Computed tomography. 512x512 px. Slice index 439.
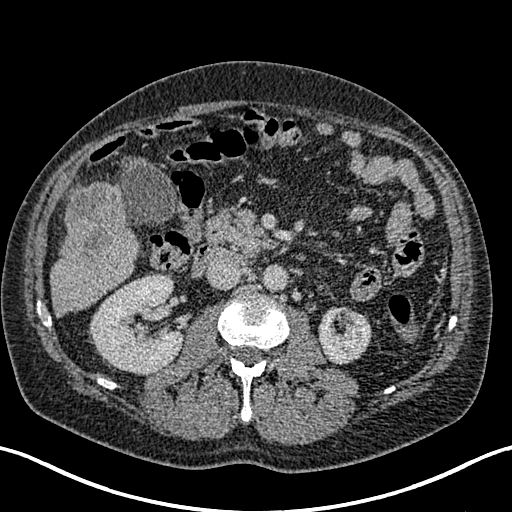 Segmented structures:
* focal liver lesion: <bbox>66, 186, 118, 261</bbox>
* liver: <bbox>49, 182, 137, 316</bbox>, <bbox>65, 186, 83, 209</bbox>
* kidney: <bbox>320, 308, 369, 362</bbox>, <bbox>91, 275, 182, 373</bbox>